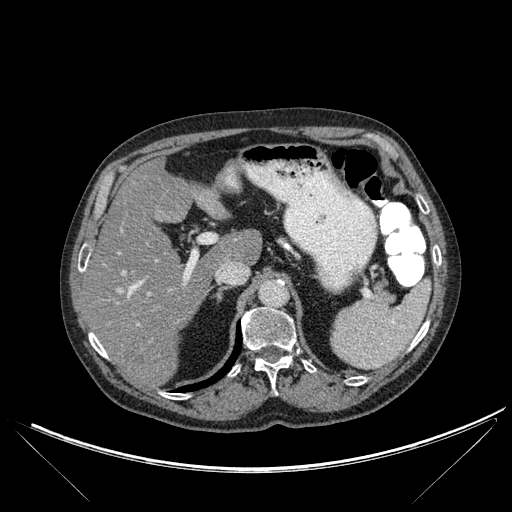
CT slice; Image size 512x512
Bone — (left=417, top=197, right=428, bottom=213), (left=89, top=333, right=107, bottom=357), (left=228, top=365, right=239, bottom=376), (left=433, top=246, right=441, bottom=265), (left=160, top=392, right=189, bottom=399), (left=255, top=355, right=291, bottom=394), (left=241, top=307, right=295, bottom=351), (left=303, top=360, right=315, bottom=372), (left=346, top=376, right=366, bottom=385), (left=410, top=321, right=428, bottom=348).
Liver lesion — (left=125, top=346, right=142, bottom=361).
Liver — (left=84, top=162, right=262, bottom=385), (left=203, top=200, right=225, bottom=218).
Lung — (left=176, top=325, right=241, bottom=392).